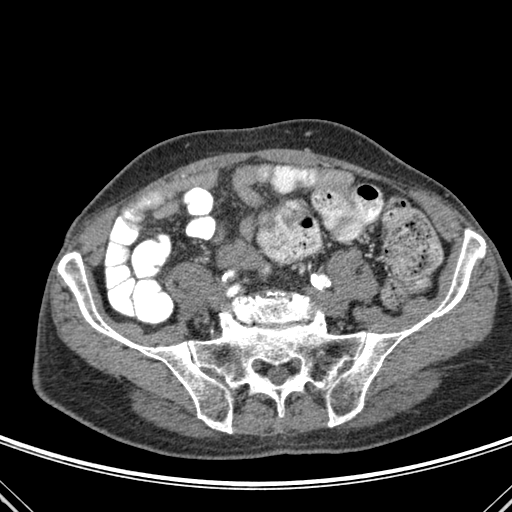 Computed tomography.
Bone: x1=57, y1=229, x2=485, y2=433.